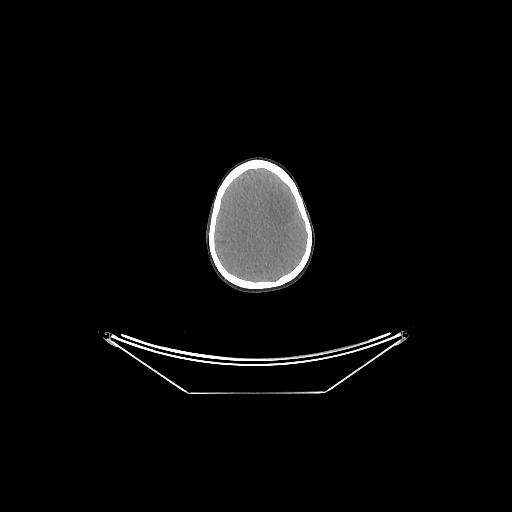
CT slice

brain:
  - box=[214, 168, 307, 282]